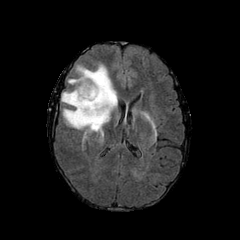
FLAIR MR.
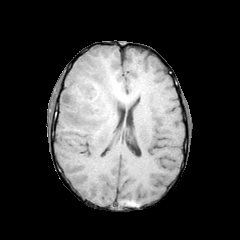
T1-weighted magnetic resonance.
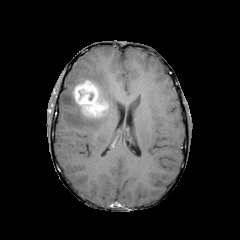
Same slice, post-contrast T1-weighted MR image.
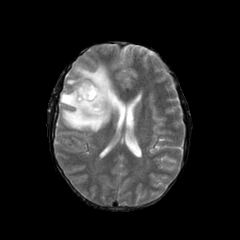
T2-weighted MRI of the same slice.
• edema: l=61, t=64, r=117, b=132
• enhancing tumor: l=73, t=80, r=108, b=117